Magnetic resonance, Field of view 36 mm wide, 1.00 mm slice spacing, Slice index 16, Medial temporal lobe
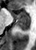
The anterior hippocampus is at bbox(11, 12, 29, 21). The posterior hippocampus appears at bbox(17, 22, 29, 30).